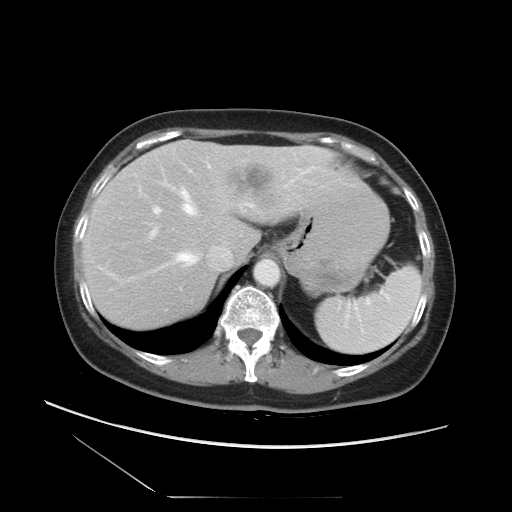 CT slice
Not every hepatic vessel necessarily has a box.
liver tumor: x1=221, y1=156, x2=286, y2=214 | hepatic vessel: x1=150, y1=229, x2=156, y2=237; x1=153, y1=207, x2=159, y2=213; x1=239, y1=204, x2=250, y2=210; x1=162, y1=180, x2=196, y2=214; x1=175, y1=253, x2=197, y2=265